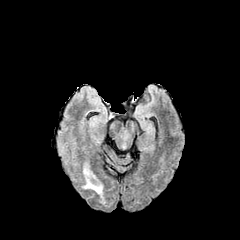
FLAIR MRI.
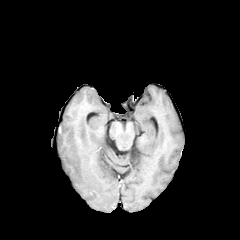
T1-weighted MR.
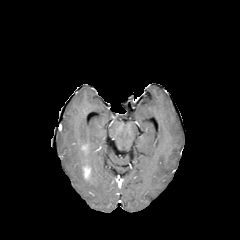
Post-contrast T1-weighted MR of the same slice.
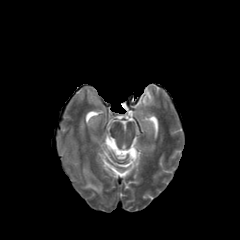
Same slice, T2-weighted MRI.
240x240 px
Edema: 82, 171, 103, 200.
Enhancing tumor: 83, 166, 91, 179.